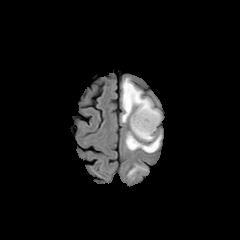
FLAIR magnetic resonance.
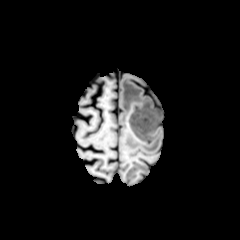
Same slice, T1-weighted magnetic resonance.
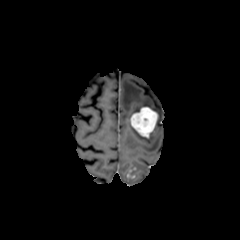
Post-contrast T1-weighted MR image.
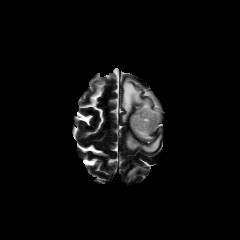
T2-weighted MR image of the same slice.
240x240 px
Edema at {"x1": 132, "y1": 128, "x2": 153, "y2": 141}, {"x1": 126, "y1": 132, "x2": 161, "y2": 152}, {"x1": 121, "y1": 78, "x2": 160, "y2": 130}.
Enhancing tumor at {"x1": 129, "y1": 107, "x2": 158, "y2": 138}.